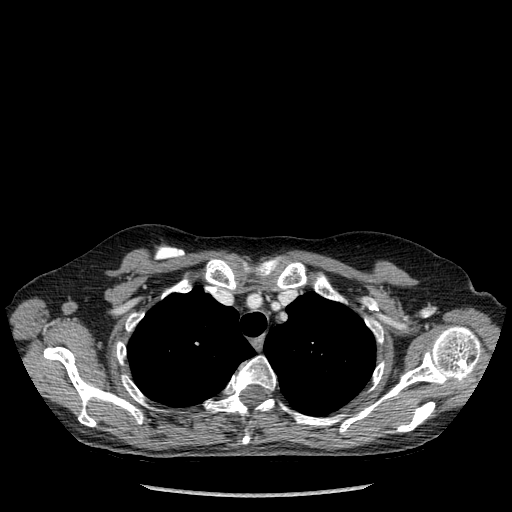

Thorax, CT image
15 bone regions are located at [x1=370, y1=361, x2=384, y2=390], [x1=125, y1=312, x2=143, y2=331], [x1=121, y1=375, x2=147, y2=405], [x1=43, y1=347, x2=143, y2=426], [x1=162, y1=279, x2=190, y2=298], [x1=204, y1=355, x2=275, y2=422], [x1=276, y1=262, x2=306, y2=294], [x1=256, y1=258, x2=280, y2=275], [x1=314, y1=274, x2=342, y2=301], [x1=365, y1=317, x2=383, y2=343], [x1=280, y1=326, x2=480, y2=433], [x1=243, y1=262, x2=250, y2=271], [x1=242, y1=429, x2=249, y2=444], [x1=205, y1=259, x2=236, y2=293], [x1=116, y1=341, x2=125, y2=364]. 2 lung regions are bounded by [x1=264, y1=292, x2=375, y2=415], [x1=127, y1=286, x2=266, y2=407].